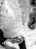 MR image | Medial temporal lobe
The posterior hippocampus is at <box>9,38,23,43</box>.